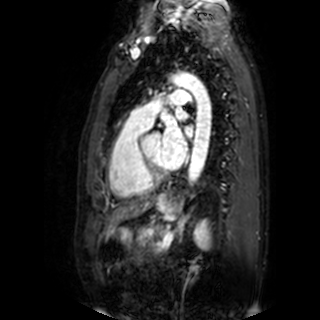
MR.
3 left atrium regions appear at 176, 110, 187, 120; 184, 124, 193, 136; 161, 121, 187, 168.